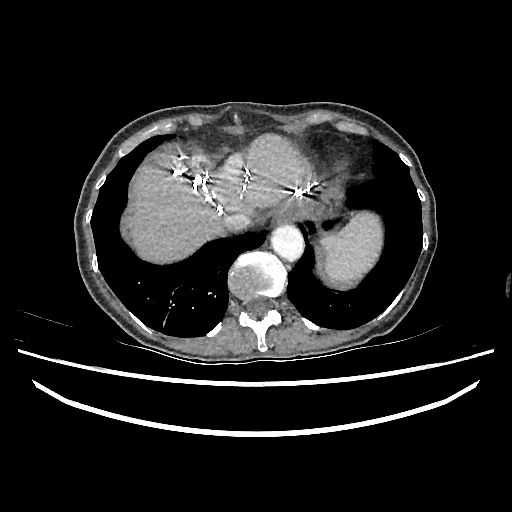 CT slice; Liver

liver:
  - x1=211, y1=137, x2=309, y2=215
  - x1=130, y1=150, x2=224, y2=262